FLAIR MR.
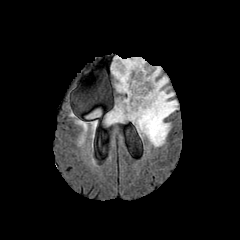
T1-weighted magnetic resonance.
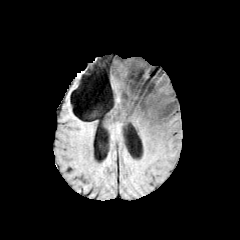
Post-contrast T1-weighted MR.
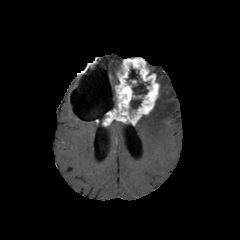
T2-weighted MRI.
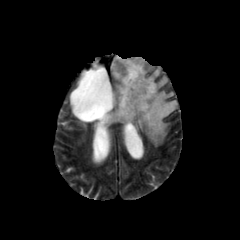
Brain
Edema — [135, 76, 178, 147], [86, 108, 101, 118], [111, 57, 121, 79].
Non-enhancing tumor core — [126, 68, 149, 95], [129, 98, 141, 113].
Enhancing tumor — [104, 58, 159, 123].